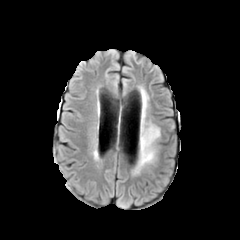
FLAIR MR.
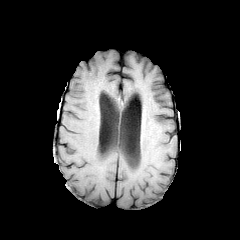
T1-weighted MRI.
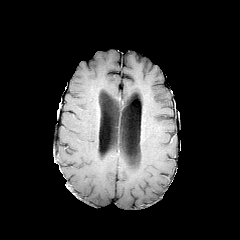
Post-contrast T1-weighted magnetic resonance.
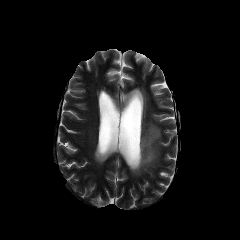
T2-weighted magnetic resonance.
Brain
edema: (141, 90, 148, 107), (136, 108, 159, 171)